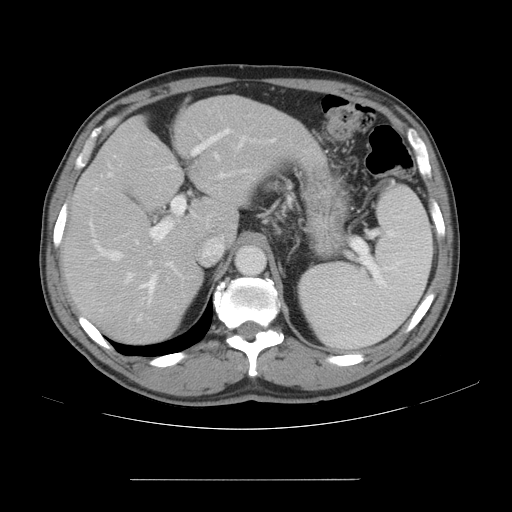
CT slice
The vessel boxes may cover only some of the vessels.
The top 15 hepatic vessel regions (of 22) are located at 125:272:132:282, 148:298:151:307, 148:261:151:264, 192:212:196:216, 192:129:229:153, 136:314:141:321, 219:172:227:178, 167:165:174:168, 215:153:218:158, 108:172:112:176, 108:164:110:167, 236:136:245:148, 140:275:157:294, 92:239:121:260, 166:262:181:276.